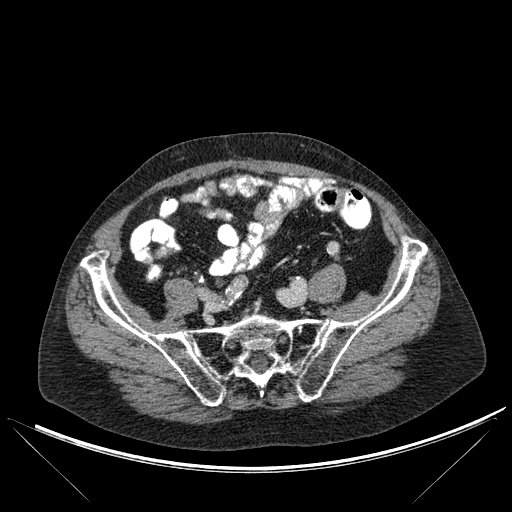
Computed tomography

The bone is at region(80, 236, 427, 405).